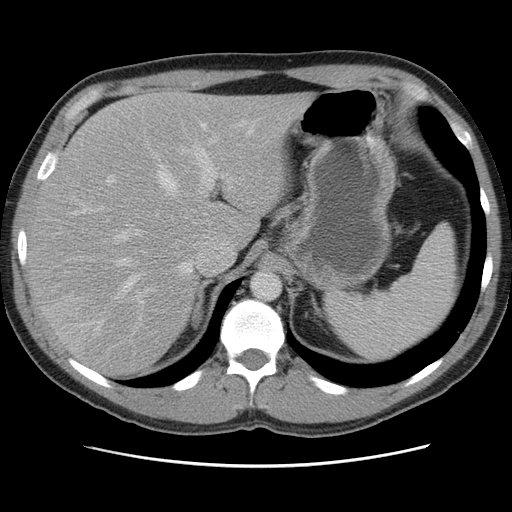 Abdomen. CT slice. 512x512.

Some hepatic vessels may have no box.
The liver tumor is at box=[43, 294, 96, 336]. The largest 15 hepatic vessel regions (of 20) appear at box=[157, 166, 177, 196]; box=[116, 232, 128, 243]; box=[228, 179, 232, 188]; box=[71, 203, 103, 215]; box=[194, 141, 216, 189]; box=[179, 147, 188, 152]; box=[151, 150, 156, 156]; box=[116, 258, 131, 265]; box=[96, 321, 102, 335]; box=[247, 121, 255, 135]; box=[209, 138, 217, 142]; box=[200, 123, 206, 129]; box=[107, 175, 115, 182]; box=[137, 289, 155, 303]; box=[116, 275, 138, 302].